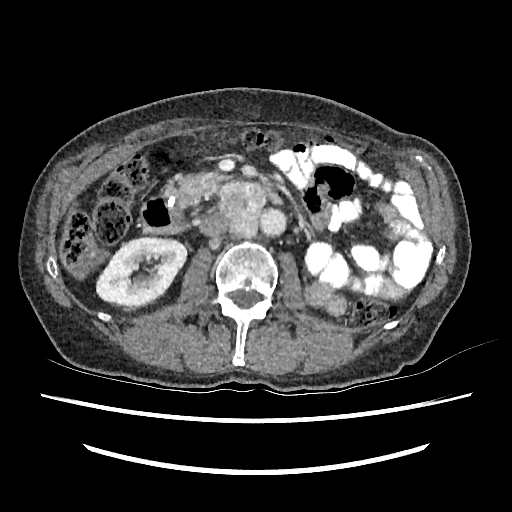 512x512 px | CT slice
The kidney appears at 97 238 186 305.